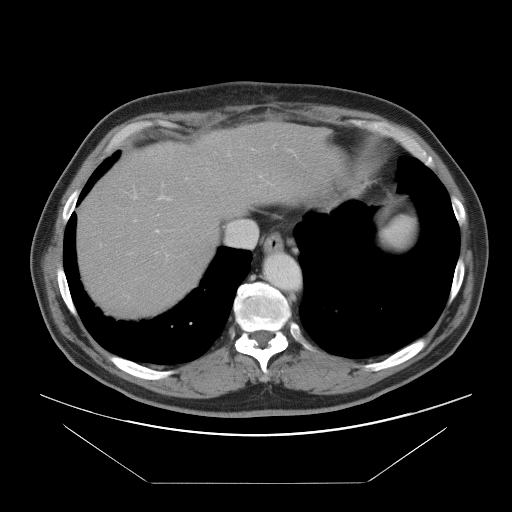

Liver, CT image
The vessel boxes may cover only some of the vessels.
hepatic vessel: box=[159, 196, 169, 199]; box=[156, 230, 158, 231]; box=[166, 254, 167, 256]; box=[288, 149, 292, 151]; box=[162, 184, 163, 186]